Head
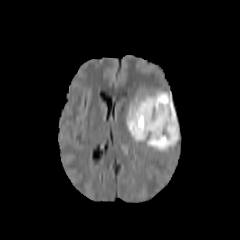
FLAIR magnetic resonance.
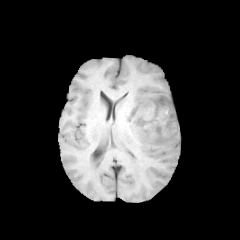
T1-weighted MRI of the same slice.
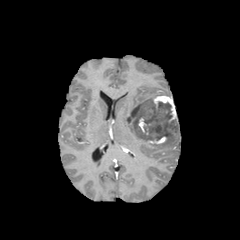
Same slice, post-contrast T1-weighted MR.
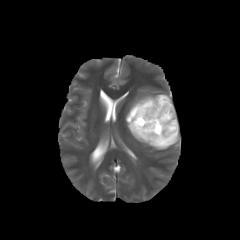
T2-weighted MRI of the same slice.
non-enhancing_tumor_core:
  - (left=127, top=99, right=178, bottom=140)
enhancing_tumor:
  - (left=152, top=95, right=177, bottom=122)
  - (left=138, top=118, right=150, bottom=135)
  - (left=147, top=136, right=166, bottom=143)
edema:
  - (left=125, top=86, right=178, bottom=150)